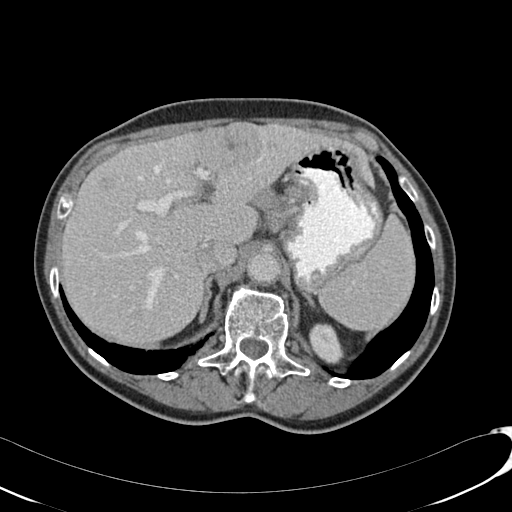 CT. Liver.
The liver lies within [63,123,373,343]. 3 hepatic lesion regions are located at [202,124,261,169], [132,309,140,316], [100,178,110,189]. The kidney is bounded by [308,320,347,369].